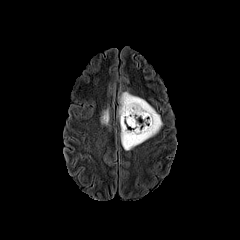
FLAIR MR.
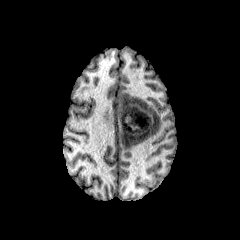
T1-weighted magnetic resonance of the same slice.
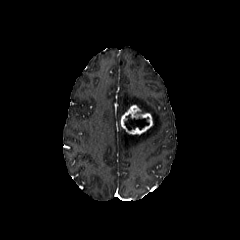
Post-contrast T1-weighted MR of the same slice.
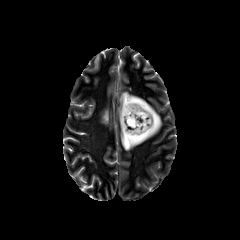
Same slice, T2-weighted MR image.
Image size 240x240 | Head
<segmentation>
  <non-enhancing_tumor_core>[x1=123, y1=114, x2=149, y2=130]</non-enhancing_tumor_core>
  <enhancing_tumor>[x1=120, y1=105, x2=153, y2=135]</enhancing_tumor>
  <edema>[x1=101, y1=108, x2=109, y2=124], [x1=118, y1=92, x2=162, y2=150]</edema>
</segmentation>